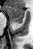
MR image

Annotated regions:
- anterior hippocampus: box(6, 6, 24, 21)
- posterior hippocampus: box(18, 22, 21, 23)